Field of view 328 mm wide, 5.00 mm slice spacing, Computed tomography, Abdomen 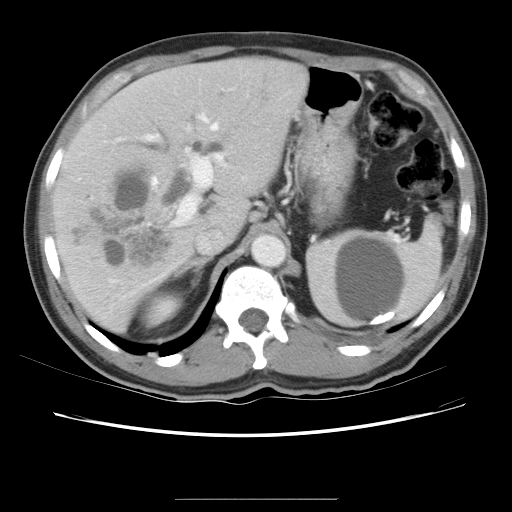

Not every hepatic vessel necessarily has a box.
7 hepatic vessel regions are bounded by {"x1": 170, "y1": 147, "x2": 227, "y2": 226}, {"x1": 229, "y1": 88, "x2": 232, "y2": 89}, {"x1": 157, "y1": 179, "x2": 158, "y2": 184}, {"x1": 198, "y1": 113, "x2": 207, "y2": 121}, {"x1": 115, "y1": 137, "x2": 123, "y2": 141}, {"x1": 210, "y1": 123, "x2": 217, "y2": 130}, {"x1": 145, "y1": 133, "x2": 159, "y2": 140}. The liver tumor lies within {"x1": 68, "y1": 159, "x2": 173, "y2": 273}.